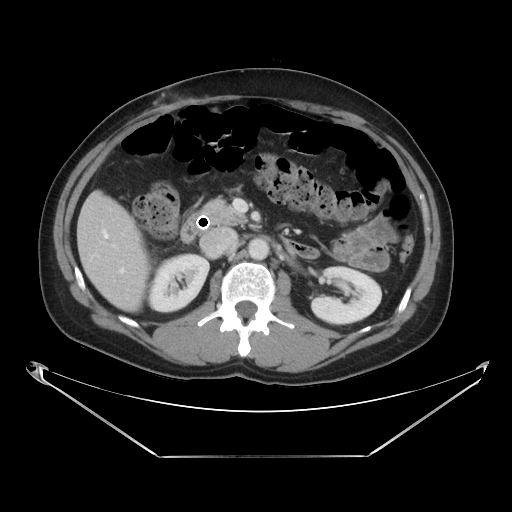
512x512, CT

Segmented structures:
* pancreas: left=200, top=197, right=247, bottom=226
* pancreatic tumor: left=205, top=199, right=225, bottom=212